CT. 512x512 px. 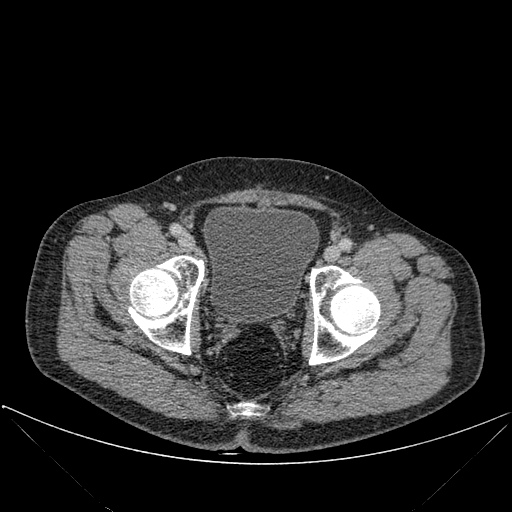 urinary_bladder:
  - <box>203,204,318,323</box>
bone:
  - <box>128,256,204,354</box>
  - <box>309,266,379,364</box>
  - <box>229,403,259,415</box>